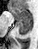
MR image | 38x49 px

Segmented structures:
- posterior hippocampus: <box>17,21,32,34</box>
- anterior hippocampus: <box>9,7,32,20</box>